FLAIR MRI.
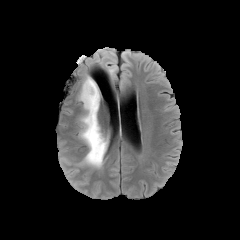
T1-weighted magnetic resonance.
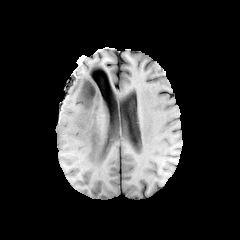
Post-contrast T1-weighted MRI.
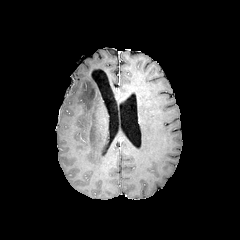
T2-weighted MR.
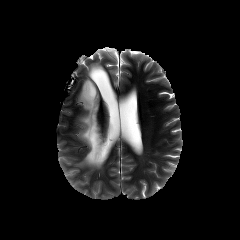
<segmentation>
  <edema>(105,63,116,74), (78,76,108,168), (102,50,115,60)</edema>
</segmentation>